Computed tomography; Slice 325 of 466
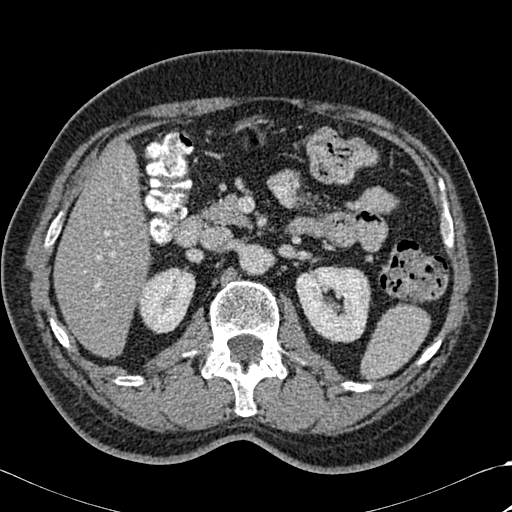

<segmentation>
  <kidney>(left=140, top=269, right=194, bottom=332), (left=297, top=267, right=369, bottom=341)</kidney>
  <liver>(left=55, top=147, right=151, bottom=356)</liver>
  <bone>(left=443, top=217, right=453, bottom=246), (left=45, top=222, right=59, bottom=245), (left=115, top=376, right=142, bottom=385), (left=343, top=382, right=369, bottom=391), (left=419, top=341, right=439, bottom=363), (left=51, top=320, right=68, bottom=346), (left=202, top=281, right=286, bottom=416)</bone>
</segmentation>